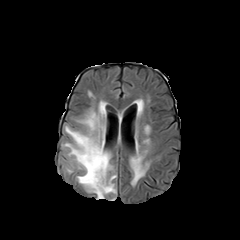
FLAIR MR.
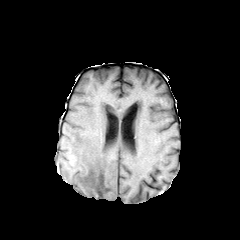
T1-weighted MR image.
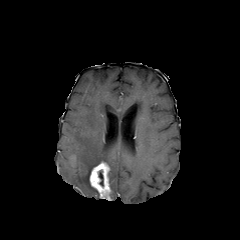
Post-contrast T1-weighted MR image.
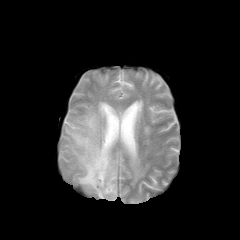
T2-weighted magnetic resonance of the same slice.
Image size 240x240
non-enhancing_tumor_core:
  - box(99, 171, 103, 185)
enhancing_tumor:
  - box(89, 162, 111, 198)
edema:
  - box(132, 160, 143, 181)
  - box(61, 101, 116, 199)